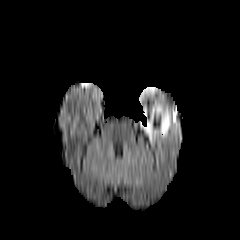
FLAIR MR image.
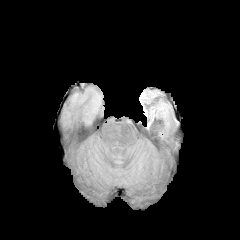
T1-weighted magnetic resonance of the same slice.
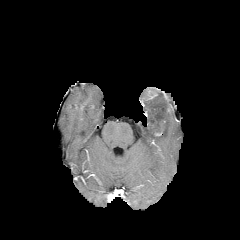
Same slice, post-contrast T1-weighted MRI.
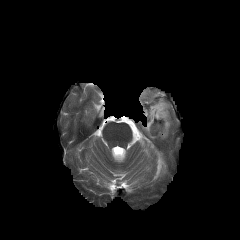
T2-weighted MR image.
Head
The edema lies within 140,100,171,141.